Head
FLAIR MRI.
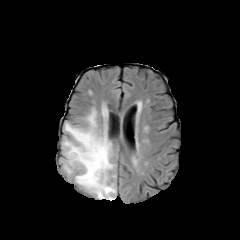
T1-weighted MR image.
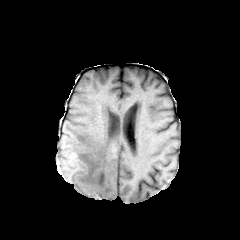
Post-contrast T1-weighted MR.
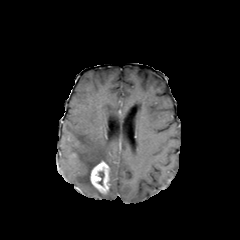
T2-weighted MRI.
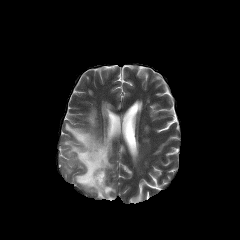
edema:
  - bbox(62, 110, 116, 199)
enhancing_tumor:
  - bbox(90, 160, 109, 193)